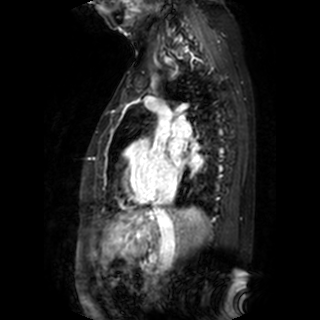 MR image; 320x320 px; Cardiac
* left atrium: [191, 155, 200, 165], [169, 140, 182, 165]